Slice index 10; Hippocampus; MRI slice; 37x56 px 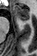 Segmented structures:
* anterior hippocampus: rect(14, 5, 29, 21)